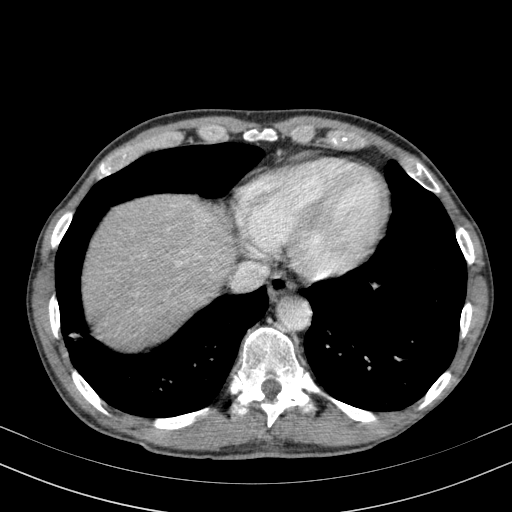 CT image | 512x512

Liver: l=82, t=195, r=237, b=350.